Slice 533/588; Image width 351 mm; CT slice; Chest
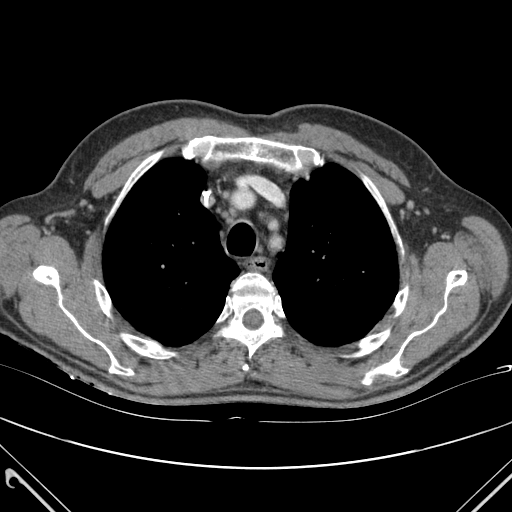 Lung = box=[102, 158, 239, 346]; box=[272, 163, 398, 346].
Bone = box=[363, 270, 466, 384]; box=[115, 152, 161, 206]; box=[217, 273, 284, 356]; box=[121, 334, 173, 358]; box=[33, 266, 133, 375]; box=[394, 287, 407, 315]; box=[356, 330, 389, 355]; box=[183, 136, 322, 169]; box=[364, 176, 394, 230]; box=[94, 280, 110, 315].